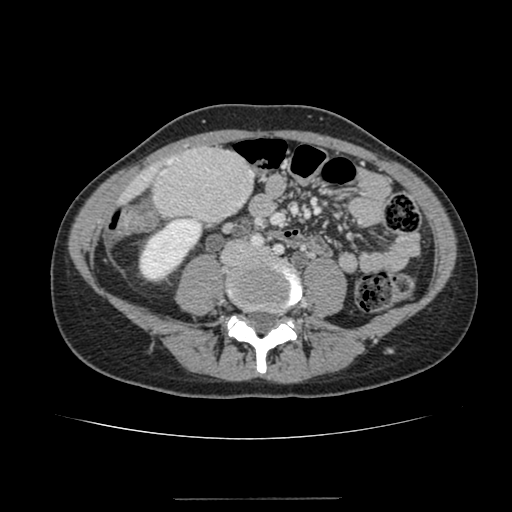
Abdomen, CT scan slice

The hepatic lesion lies within 153:147:255:222. The kidney is located at 141:219:200:278. The liver is at 115:161:164:205.